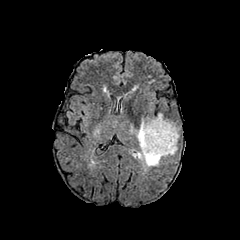
FLAIR magnetic resonance.
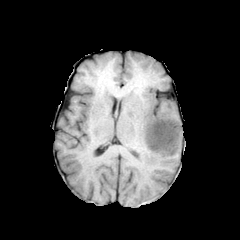
T1-weighted magnetic resonance.
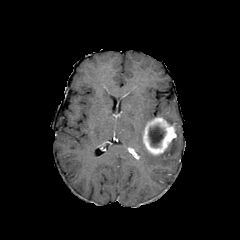
Post-contrast T1-weighted magnetic resonance.
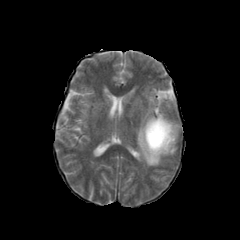
T2-weighted MR.
240x240 px | Brain
Edema — 131:115:179:167.
Non-enhancing tumor core — 149:126:163:145.
Enhancing tumor — 141:114:179:156.